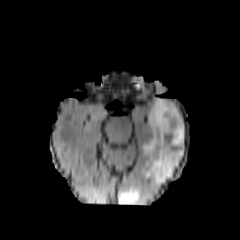
FLAIR MR.
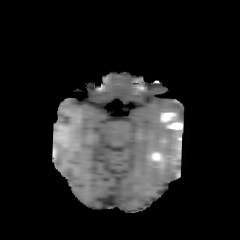
T1-weighted MRI.
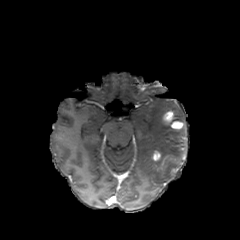
Post-contrast T1-weighted MRI of the same slice.
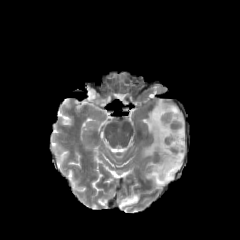
T2-weighted MR of the same slice.
Findings:
* enhancing tumor: 164 111 174 123, 171 121 184 129, 152 150 160 160
* non-enhancing tumor core: 170 133 185 147, 162 117 182 126, 165 155 181 162
* edema: 143 98 186 185, 119 194 139 204